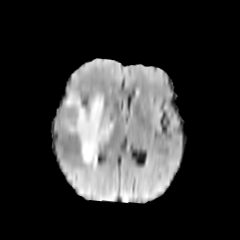
FLAIR MR.
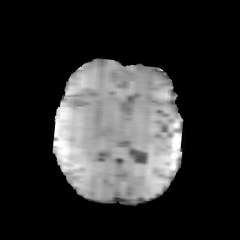
T1-weighted magnetic resonance of the same slice.
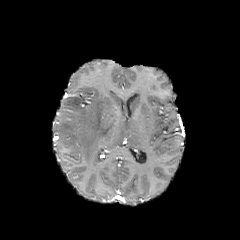
Post-contrast T1-weighted magnetic resonance.
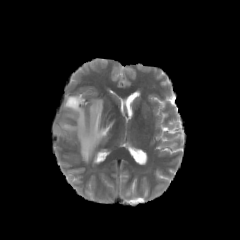
T2-weighted magnetic resonance of the same slice.
The edema is at [61,93,113,165].